FLAIR MR.
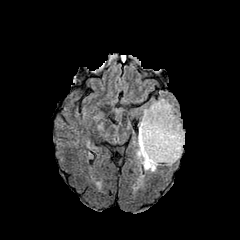
T1-weighted MRI.
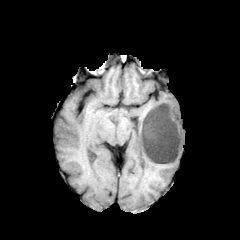
Post-contrast T1-weighted MR image.
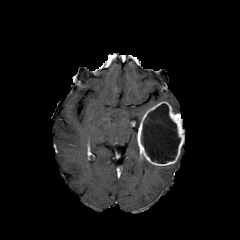
T2-weighted MR.
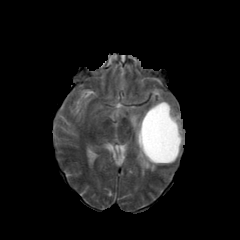
{"edema": [{"x1": 132, "y1": 101, "x2": 157, "y2": 122}, {"x1": 135, "y1": 146, "x2": 158, "y2": 172}], "non-enhancing_tumor_core": [{"x1": 142, "y1": 104, "x2": 179, "y2": 163}], "enhancing_tumor": [{"x1": 136, "y1": 101, "x2": 184, "y2": 165}]}